FLAIR MR.
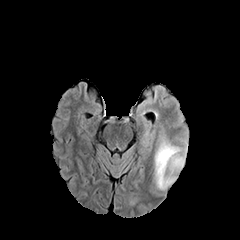
T1-weighted MR image.
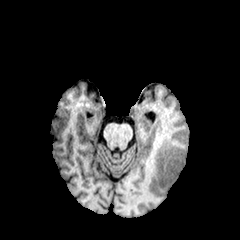
Post-contrast T1-weighted MR.
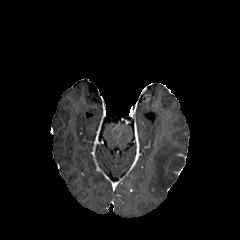
T2-weighted magnetic resonance.
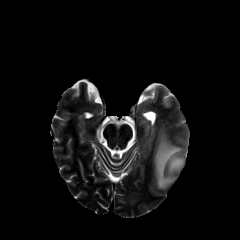
Edema = (left=153, top=129, right=185, bottom=188).